Liver. Slice 122/135. CT image. 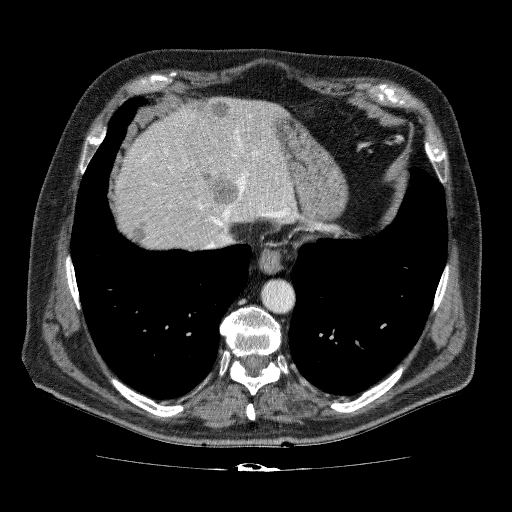 The liver appears at bbox=[110, 96, 298, 248]. 5 liver lesion regions are bounded by bbox=[168, 230, 179, 240]; bbox=[182, 97, 232, 119]; bbox=[115, 184, 125, 195]; bbox=[129, 219, 150, 243]; bbox=[199, 168, 236, 205].